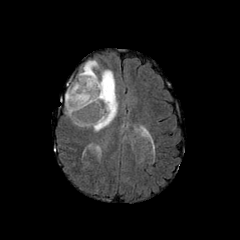
FLAIR MR image.
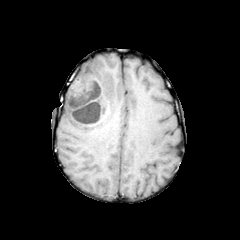
T1-weighted MR image.
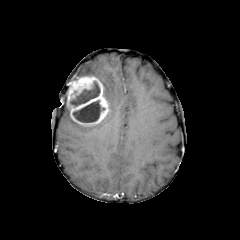
Same slice, post-contrast T1-weighted MR image.
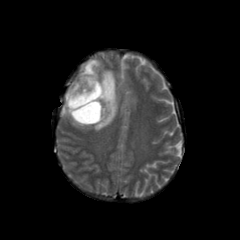
T2-weighted MRI of the same slice.
Non-enhancing tumor core at bbox=[72, 100, 105, 122]; bbox=[69, 81, 100, 107].
Edema at bbox=[72, 60, 118, 131].
Enhancing tumor at bbox=[66, 76, 108, 125].